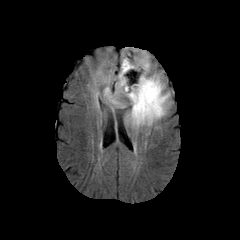
FLAIR MR.
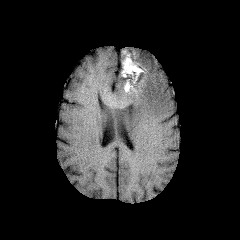
Same slice, T1-weighted MRI.
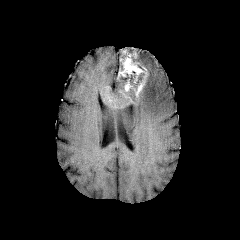
Same slice, post-contrast T1-weighted magnetic resonance.
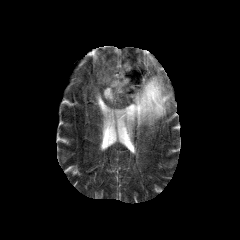
T2-weighted MRI.
Head
{"enhancing_tumor": ["[117, 58, 141, 78]", "[134, 80, 144, 95]"], "edema": ["[100, 74, 131, 108]", "[124, 52, 171, 131]"], "non-enhancing_tumor_core": ["[118, 56, 147, 113]"]}